Liver, CT scan slice

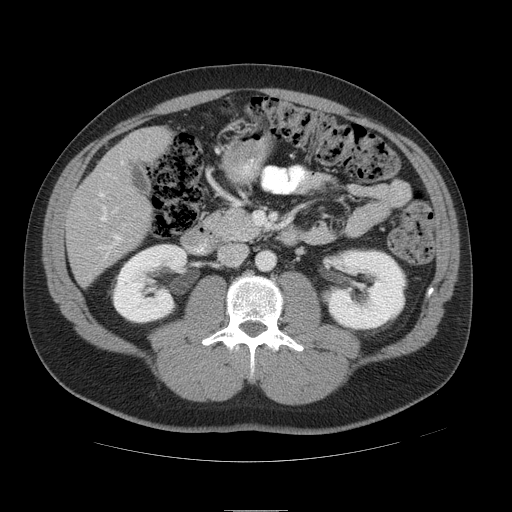

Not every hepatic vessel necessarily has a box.
Hepatic vessel — (99,193,103,196), (101,206,106,220), (114,235,120,241).